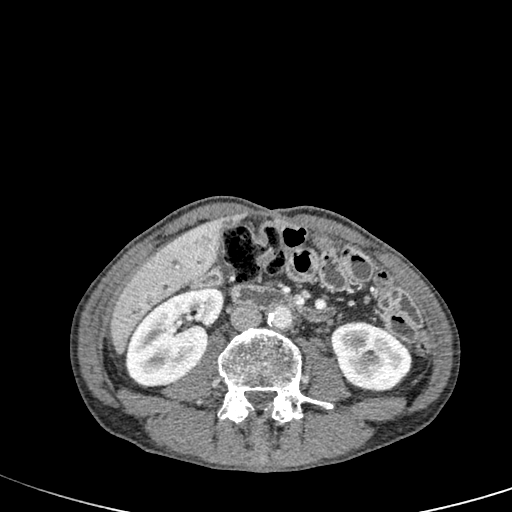 Computed tomography. Kidney at [332,323,410,389], [127,288,222,385].
Liver at [112,218,224,353].
Liver lesion at [223,215,242,225].